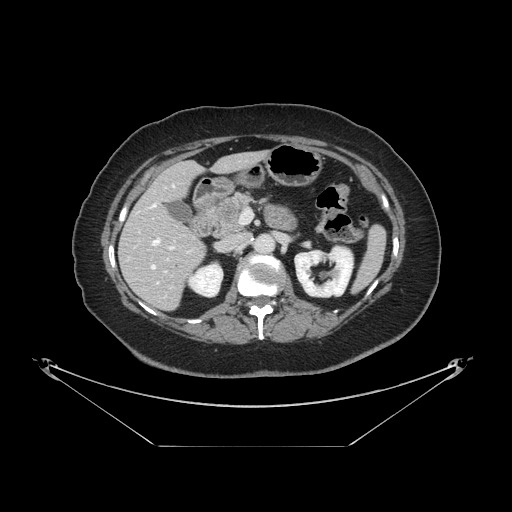

Abdomen. 512x512. CT scan slice. Pancreas at <bbox>212, 194, 255, 238</bbox>.
Pancreatic tumor at <bbox>221, 203, 238, 221</bbox>.